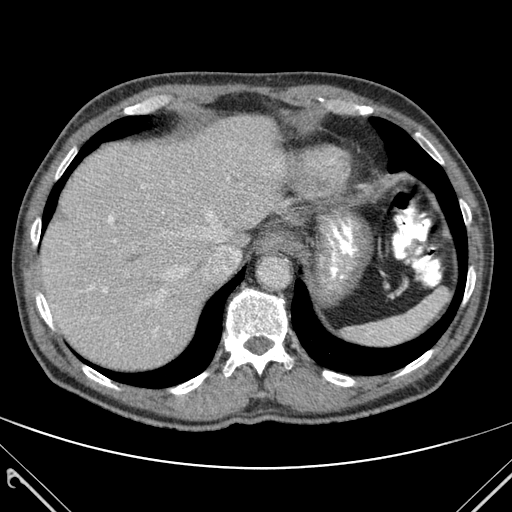 Abdomen | CT | 512x512
bone:
  - [171,373,207,394]
  - [416,133,443,163]
  - [36,294,52,328]
  - [83,366,116,388]
  - [399,350,431,374]
  - [31,219,40,245]
  - [224,289,289,375]
  - [56,148,76,178]
  - [461,201,471,222]
  - [323,371,353,386]
  - [463,268,475,302]
lung:
  - [42,116,148,227]
  - [92,269,244,388]
  - [291,117,467,375]
liver:
  - [40,115,290,370]
  - [224,238,237,244]